MRI slice | 35x50 px | Hippocampus

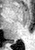 Posterior hippocampus: bounding box rect(8, 40, 15, 42).